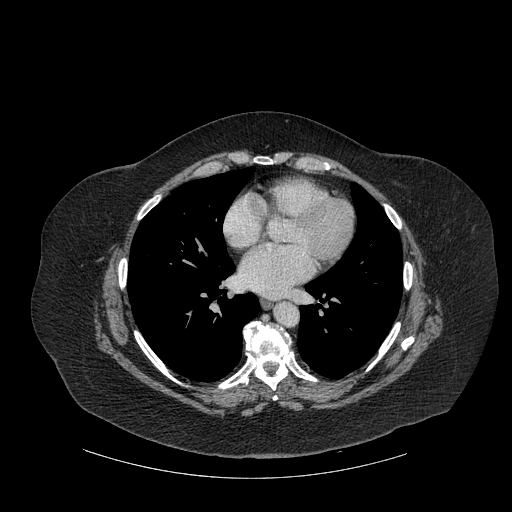
CT scan slice

<segmentation>
  <bone>(404, 262, 412, 289), (118, 258, 126, 287), (401, 337, 413, 349), (219, 321, 316, 390), (254, 156, 272, 164), (137, 195, 160, 219), (134, 331, 179, 383), (384, 204, 401, 228), (366, 322, 400, 370)</bone>
  <lung>(128, 167, 259, 381), (297, 187, 402, 377)</lung>
</segmentation>